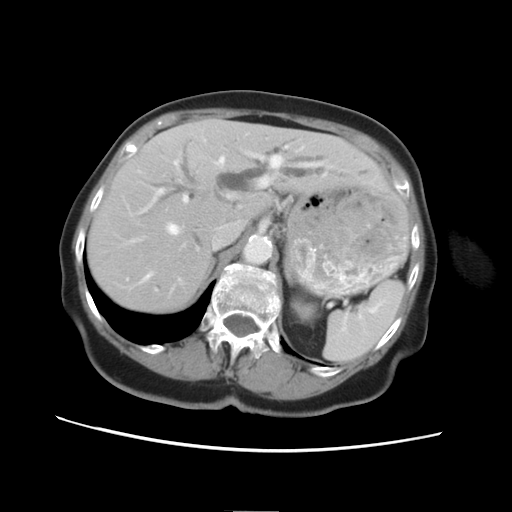
Image size 512x512. CT slice. Liver.
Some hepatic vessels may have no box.
- hepatic vessel: (270, 155, 282, 168), (259, 176, 270, 186), (166, 223, 179, 234), (212, 220, 242, 247), (183, 195, 187, 202)